Head | 240x240
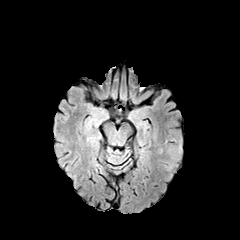
FLAIR magnetic resonance.
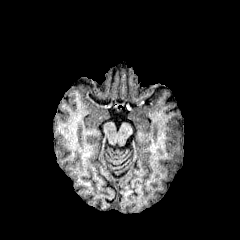
T1-weighted MRI.
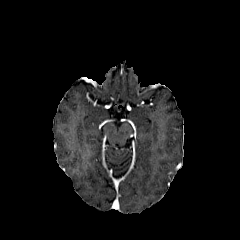
Post-contrast T1-weighted MR.
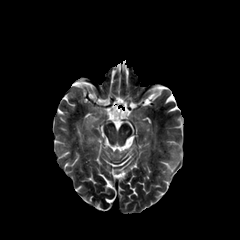
T2-weighted MR image of the same slice.
2 edema regions are located at x1=165 y1=163 x2=173 y2=169, x1=167 y1=145 x2=181 y2=161.